CT, Slice index 37, Image size 512x512

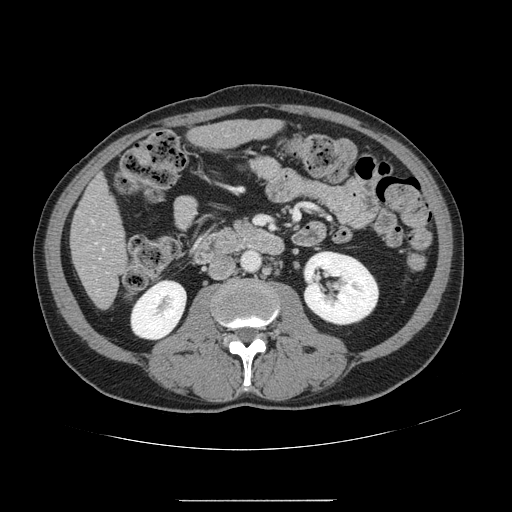

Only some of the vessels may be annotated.
2 hepatic vessel regions are bounded by {"x1": 92, "y1": 221, "x2": 93, "y2": 222}, {"x1": 102, "y1": 224, "x2": 104, "y2": 225}.